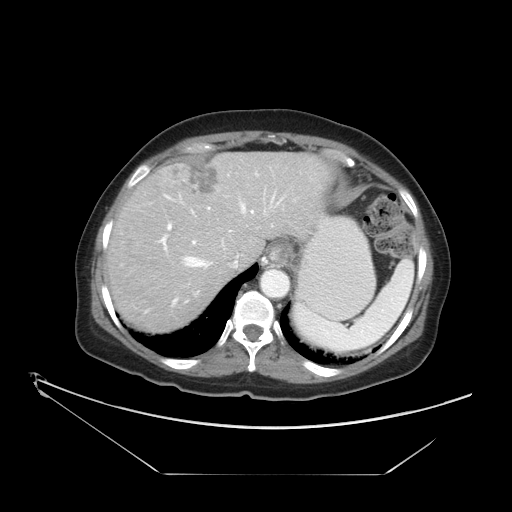

512x512 px; CT; Abdomen
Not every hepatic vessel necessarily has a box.
liver_tumor:
  - <bbox>188, 165, 218, 194</bbox>
hepatic_vessel:
  - <bbox>172, 299, 176, 304</bbox>
  - <bbox>251, 210, 253, 212</bbox>
  - <bbox>168, 224, 171, 228</bbox>
  - <bbox>160, 237, 166, 249</bbox>
  - <bbox>193, 241, 195, 243</bbox>
  - <bbox>186, 257, 207, 267</bbox>